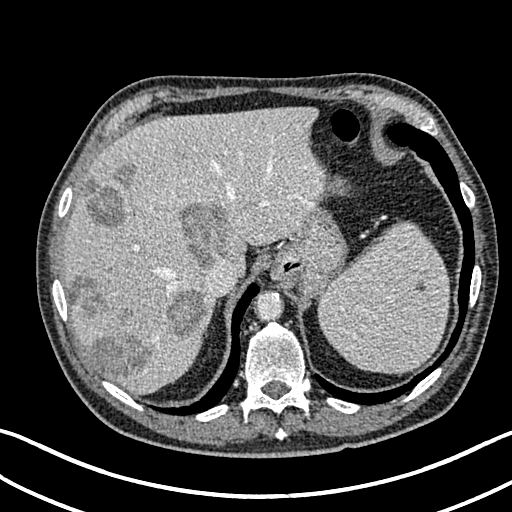

CT image
focal liver lesion: box(115, 163, 136, 186); box(85, 179, 125, 229); box(167, 288, 205, 337); box(174, 151, 183, 165); box(68, 276, 130, 320); box(86, 334, 151, 379); box(180, 203, 233, 266) | liver: box(64, 108, 337, 392)